CT slice | Field of view 500 mm wide, 2.50 mm slice spacing
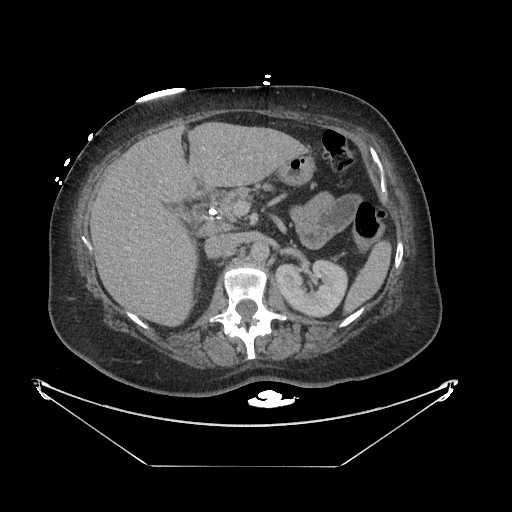
<segmentation>
  <pancreas>(221,185,272,216)</pancreas>
</segmentation>